Slice 358 of 811. CT image.
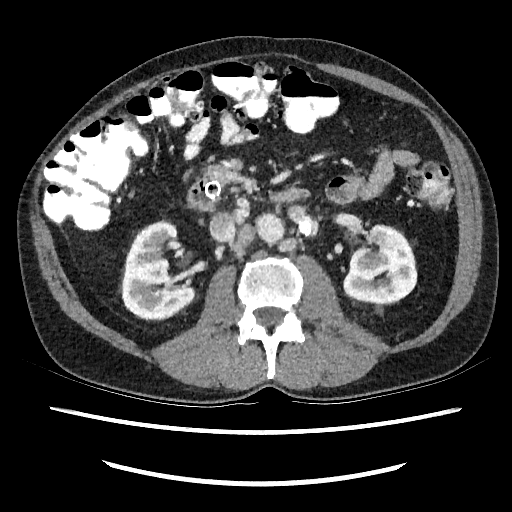
Segmented structures:
* kidney: [344,226,416,302], [123,223,194,322]